Image width 360 mm. Computed tomography. 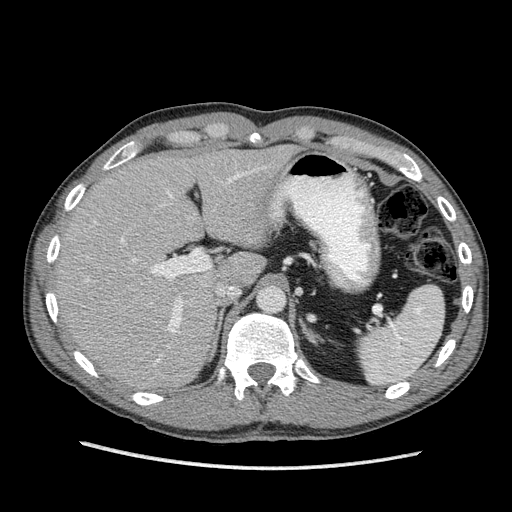
The liver appears at (left=51, top=144, right=302, bottom=393).